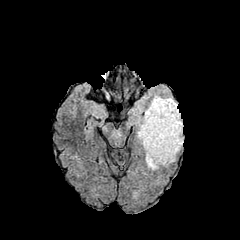
FLAIR MR.
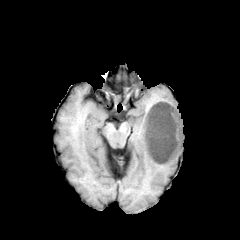
T1-weighted magnetic resonance.
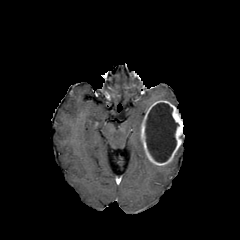
Same slice, post-contrast T1-weighted MR.
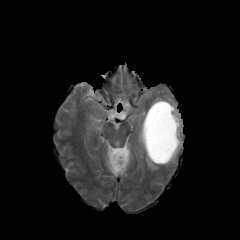
T2-weighted magnetic resonance.
Head
<segmentation>
  <non-enhancing_tumor_core>146:103:177:162</non-enhancing_tumor_core>
  <edema>136:107:159:170, 150:94:177:107</edema>
  <enhancing_tumor>140:100:184:165</enhancing_tumor>
</segmentation>